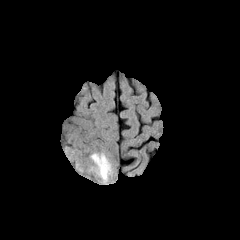
FLAIR MR.
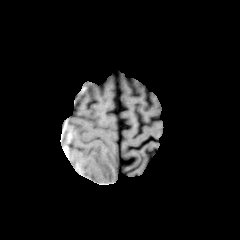
Same slice, T1-weighted MR image.
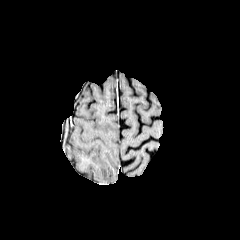
Post-contrast T1-weighted MR image of the same slice.
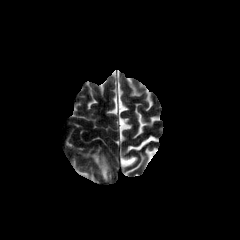
Same slice, T2-weighted MRI.
Brain.
Edema = 92 153 109 178.